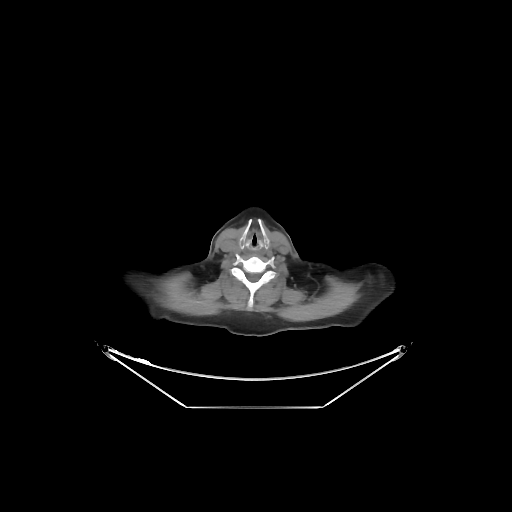

Computed tomography | 512x512
Bone: bounding box l=231, t=256, r=274, b=306.